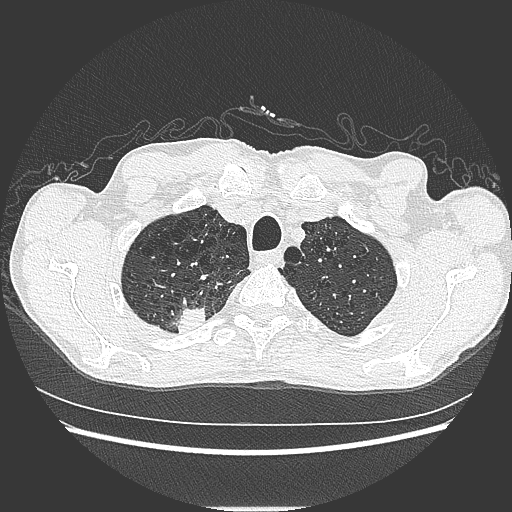
CT
lung tumor: [172, 304, 206, 333]